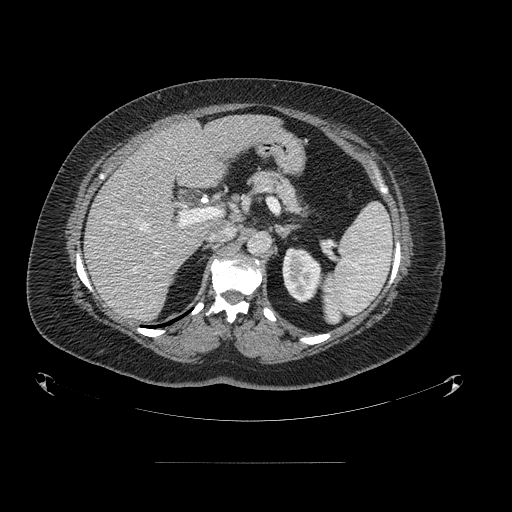 Image size 512x512; Computed tomography

Pancreas: [x1=249, y1=171, x2=305, y2=214].